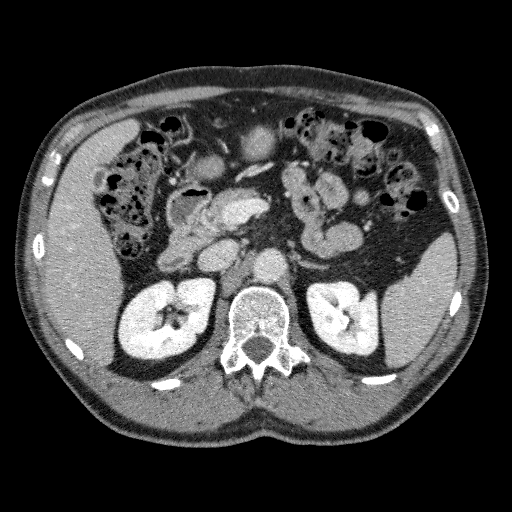 CT image
Annotated regions:
- liver: region(171, 236, 211, 250); region(43, 120, 140, 363)
- kidney: region(119, 279, 214, 358); region(307, 282, 377, 353)